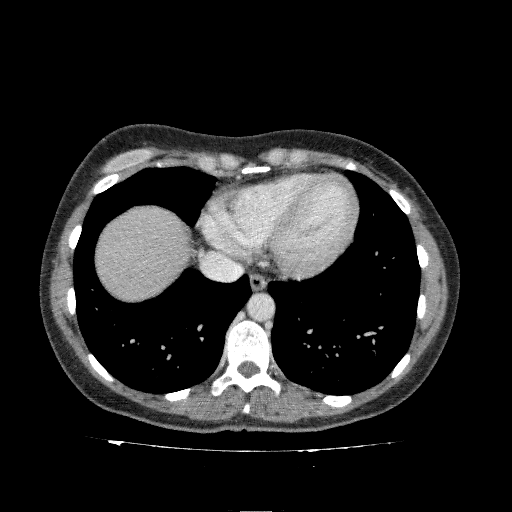 Computed tomography

Liver at box=[96, 206, 187, 300].